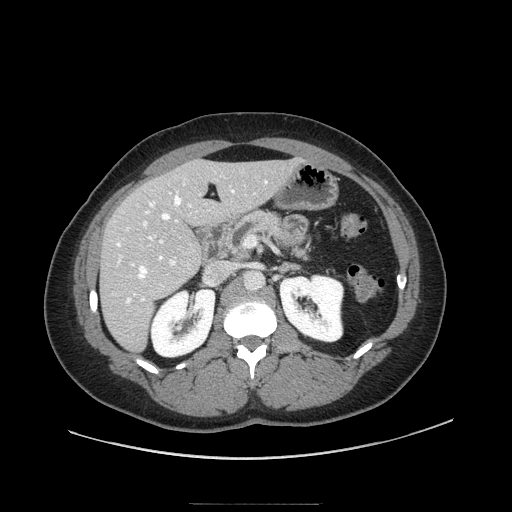

CT image

pancreas: <bbox>218, 209, 312, 262</bbox>